240x240.
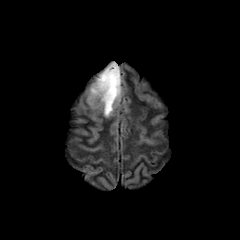
FLAIR MR.
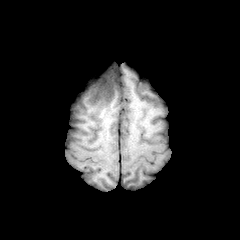
Same slice, T1-weighted MRI.
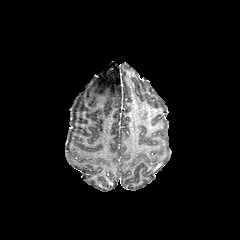
Post-contrast T1-weighted magnetic resonance of the same slice.
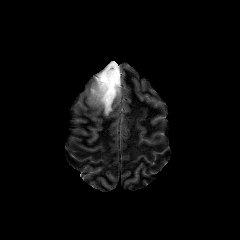
T2-weighted MRI of the same slice.
Edema — box=[86, 61, 123, 117].